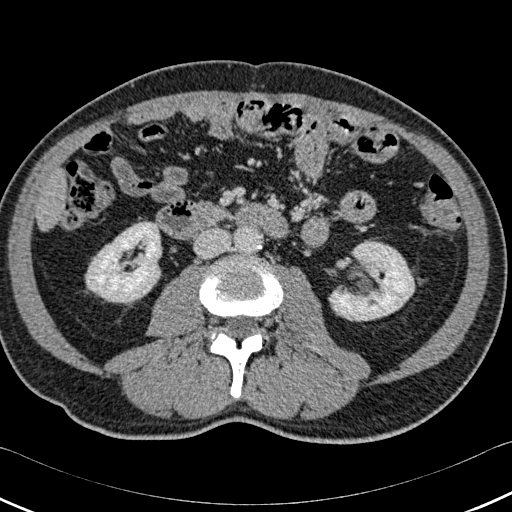 Liver, Computed tomography
2 bone regions are located at (x1=210, y1=331, x2=261, y2=397), (x1=199, y1=260, x2=282, y2=316). 2 kidney regions are bounded by (x1=86, y1=222, x2=161, y2=301), (x1=330, y1=242, x2=414, y2=320). The liver lies within (x1=35, y1=173, x2=66, y2=230).